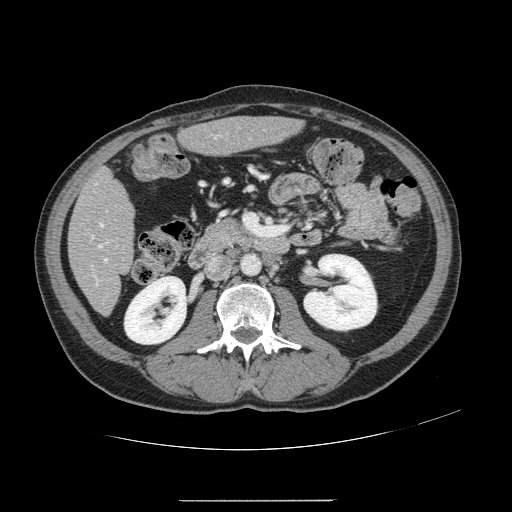
CT image | Liver
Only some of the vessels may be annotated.
Findings:
- hepatic vessel: x1=100 y1=223 x2=102 y2=226, x1=96 y1=280 x2=98 y2=286, x1=91 y1=266 x2=92 y2=268, x1=96 y1=183 x2=97 y2=184, x1=214 y1=136 x2=218 y2=138, x1=99 y1=244 x2=103 y2=247, x1=91 y1=235 x2=93 y2=240, x1=104 y1=259 x2=107 y2=262